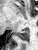

Medial temporal lobe; MR image; 38x50

The posterior hippocampus lies within box(15, 29, 28, 40).